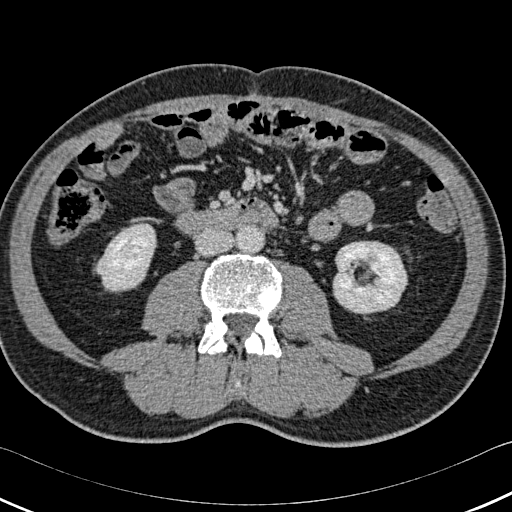
CT, Abdomen, 512x512 px

* kidney: rect(97, 224, 155, 290); rect(334, 242, 406, 312)
* bone: rect(198, 254, 281, 357)